FLAIR MRI.
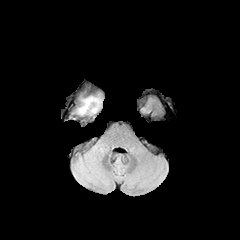
T1-weighted magnetic resonance.
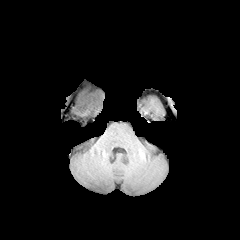
Post-contrast T1-weighted MR.
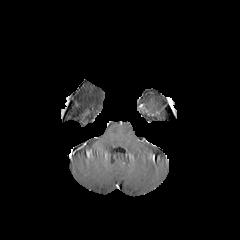
T2-weighted MR.
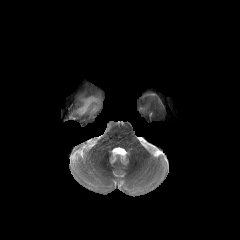
edema: l=77, t=96, r=101, b=115